CT.
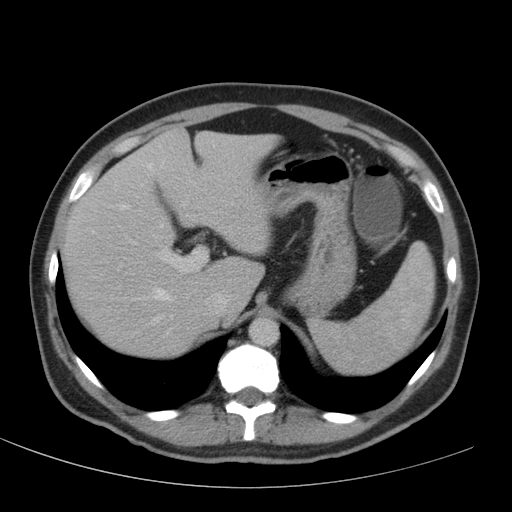
<segmentation>
  <liver>left=62, top=128, right=274, bottom=356</liver>
</segmentation>